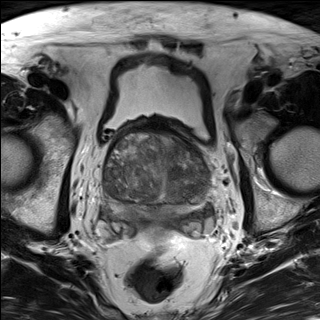
T2-weighted magnetic resonance.
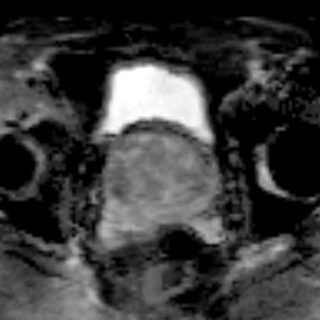
ADC MRI of the same slice.
The prostate peripheral zone is bounded by (104, 190, 206, 219). The prostate transition zone is located at (104, 133, 207, 204).